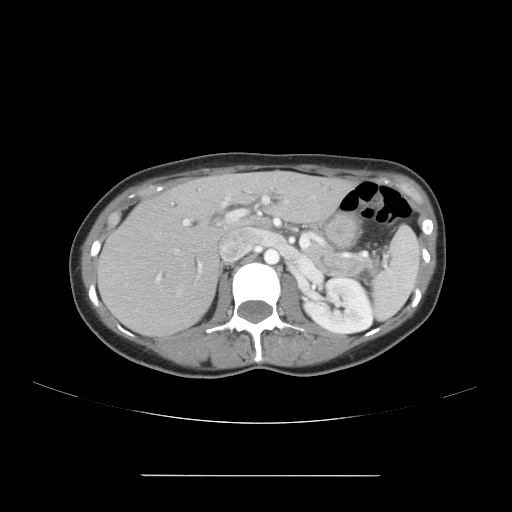 CT scan slice. 512x512. The pancreas is at <box>304,242,376,283</box>.